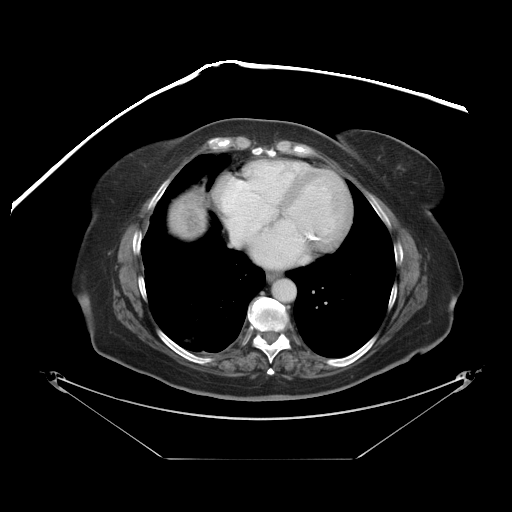

Liver; CT slice
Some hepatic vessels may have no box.
<segmentation>
  <liver_tumor><bbox>181, 207, 203, 235</bbox></liver_tumor>
</segmentation>